Field of view 429x429 mm, Slice 422/917, CT scan slice 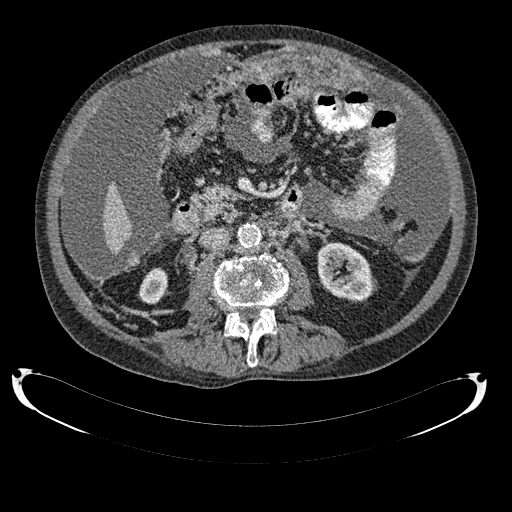 {
  "liver": [
    "bbox(103, 182, 130, 253)"
  ],
  "kidney": [
    "bbox(318, 243, 372, 300)",
    "bbox(139, 268, 167, 303)"
  ]
}